Slice 91 of 155 | Brain
FLAIR MR image.
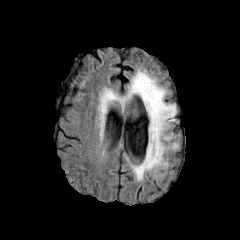
T1-weighted MRI.
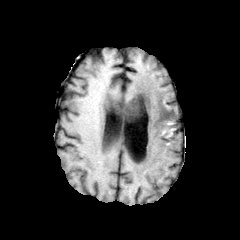
Post-contrast T1-weighted MRI.
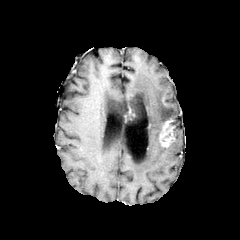
T2-weighted MR.
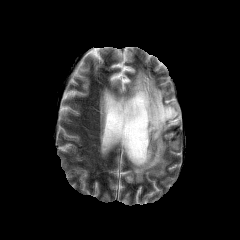
Non-enhancing tumor core at {"x1": 138, "y1": 95, "x2": 149, "y2": 111}, {"x1": 159, "y1": 122, "x2": 172, "y2": 143}.
Edema at {"x1": 99, "y1": 69, "x2": 178, "y2": 181}.